FLAIR MRI.
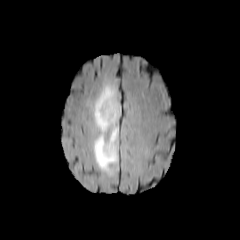
T1-weighted MR.
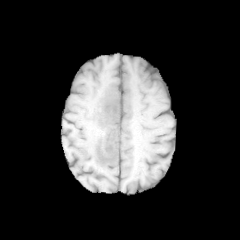
Post-contrast T1-weighted MR image.
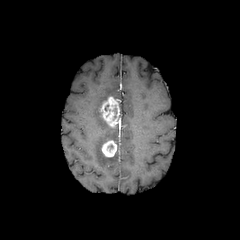
T2-weighted MRI.
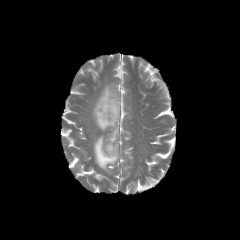
Brain | 240x240 px
2 enhancing tumor regions appear at bbox(101, 96, 120, 127); bbox(102, 141, 117, 157). The edema lies within bbox(94, 83, 120, 169).